FLAIR MR image.
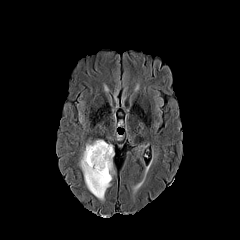
T1-weighted MRI.
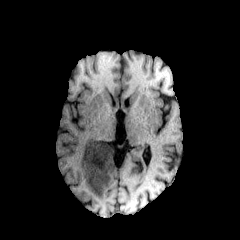
Post-contrast T1-weighted MRI.
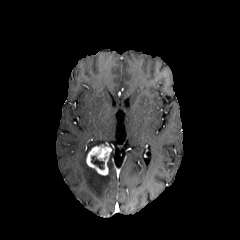
T2-weighted MR.
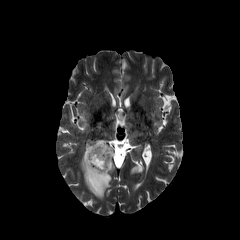
Brain
Enhancing tumor: box=[86, 142, 113, 175].
Non-enhancing tumor core: box=[91, 156, 106, 169].
Edema: box=[87, 138, 104, 151]; box=[78, 151, 114, 200].